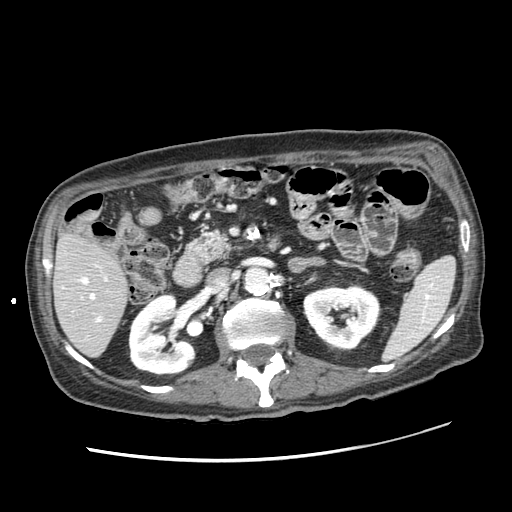
Abdomen; CT slice
The pancreas is bounded by (left=196, top=231, right=230, bottom=261).